CT slice
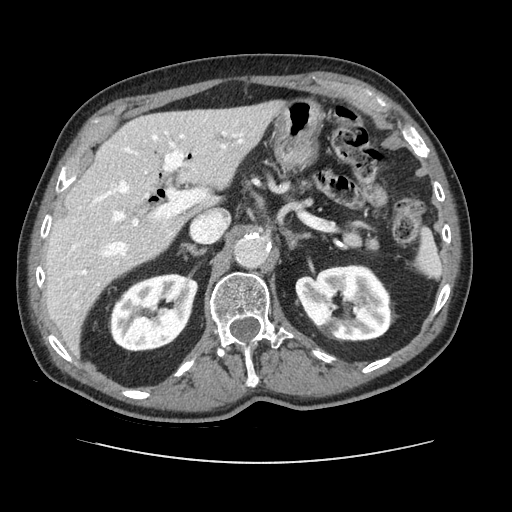

Pancreas: [344,231,377,250].